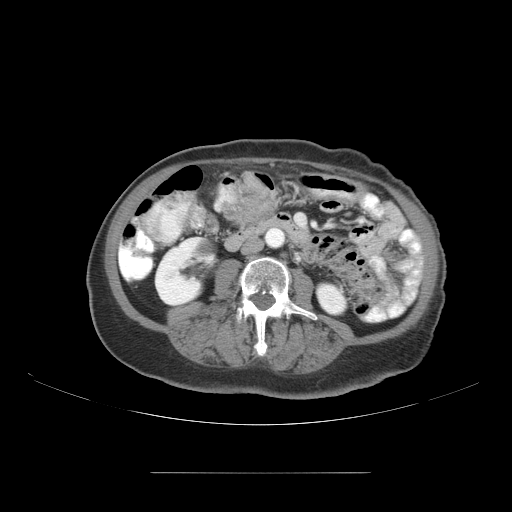

CT slice
The colon tumor is located at bbox(219, 172, 275, 225).